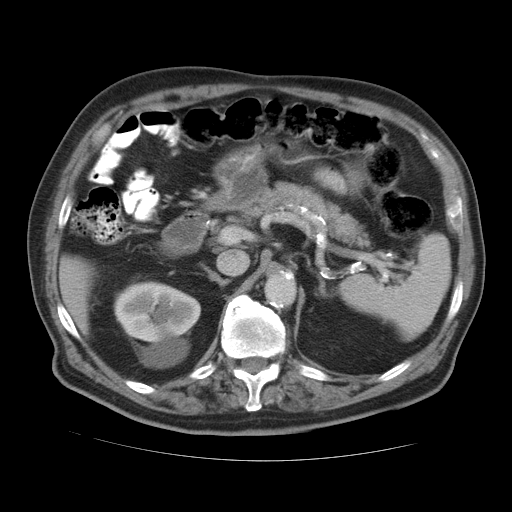
Abdomen. CT image. 512x512. - spleen: bbox=[342, 234, 450, 337]